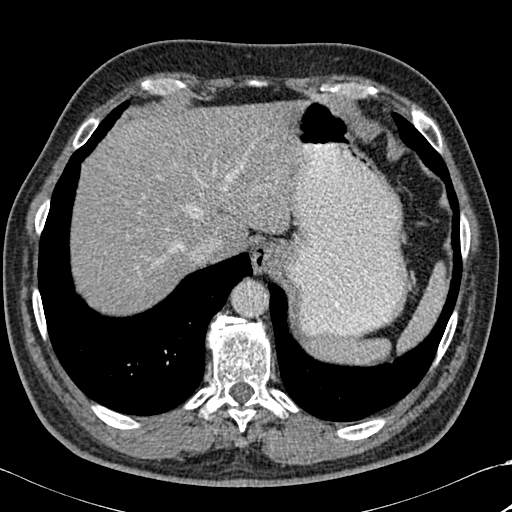

512x512 px, CT

{"lung": ["(x1=38, y1=100, x2=252, y2=415)", "(x1=268, y1=112, x2=462, y2=421)"], "bone": ["(x1=343, y1=84, x2=376, y2=96)", "(x1=144, y1=79, x2=182, y2=92)", "(x1=33, y1=290, x2=45, y2=336)", "(x1=412, y1=110, x2=441, y2=150)", "(x1=460, y1=216, x2=464, y2=256)", "(x1=437, y1=313, x2=456, y2=360)", "(x1=185, y1=316, x2=297, y2=431)", "(x1=35, y1=201, x2=49, y2=232)", "(x1=337, y1=420, x2=384, y2=439)", "(x1=73, y1=118, x2=98, y2=147)", "(x1=93, y1=406, x2=138, y2=429)", "(x1=466, y1=219, x2=469, y2=255)"], "liver": ["(x1=71, y1=102, x2=303, y2=314)"]}